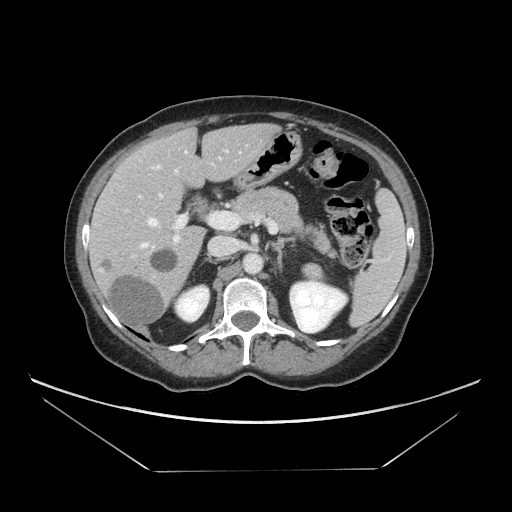

512x512 px. Computed tomography. Pancreas = [x1=232, y1=186, x2=331, y2=252].